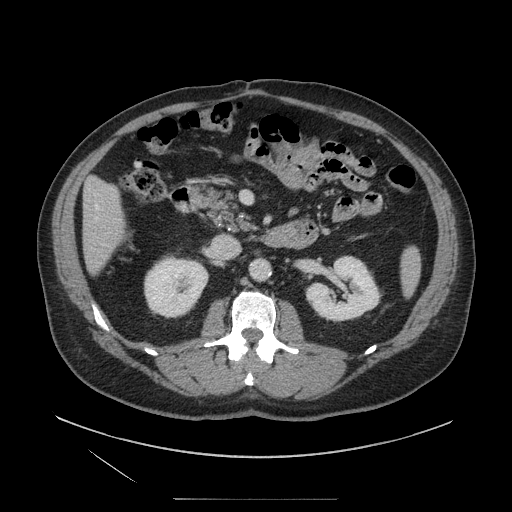

CT slice. Abdomen. 512x512 px. Annotated regions:
- pancreas: [x1=203, y1=187, x2=252, y2=233]